CT scan slice; Slice 393/624; 512x512 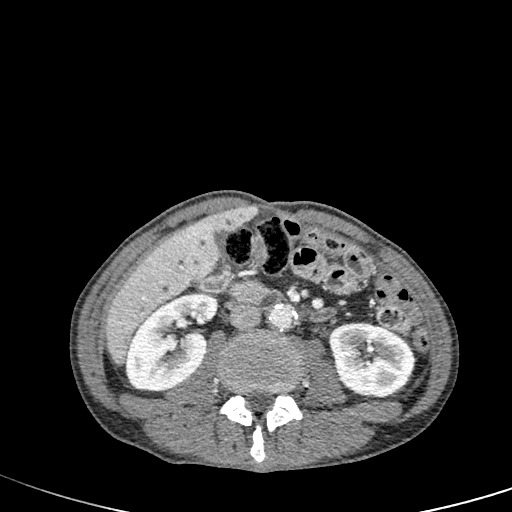
The liver is located at 105 209 231 365. 2 kidney regions are bounded by 330 324 413 396, 126 294 216 390. The liver lesion is located at 217 206 256 231.